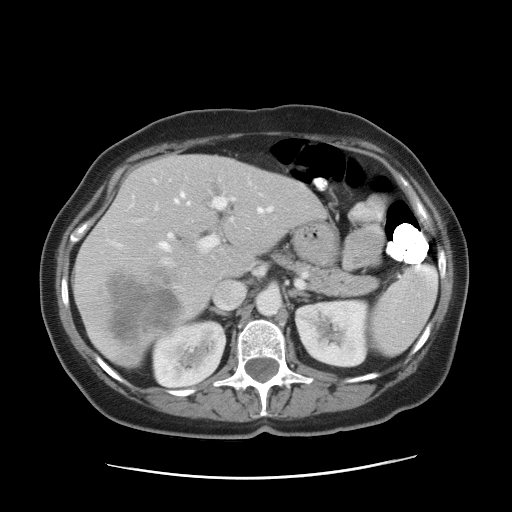

CT image | Abdomen
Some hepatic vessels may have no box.
{"hepatic_vessel": ["box(168, 233, 173, 239)", "box(258, 207, 272, 213)", "box(160, 242, 169, 250)", "box(187, 202, 189, 204)", "box(154, 180, 156, 182)", "box(166, 258, 169, 259)", "box(212, 198, 235, 208)", "box(175, 199, 178, 203)", "box(230, 218, 232, 220)", "box(181, 193, 184, 197)", "box(198, 234, 218, 252)", "box(112, 242, 120, 246)", "box(131, 204, 133, 205)"], "liver_tumor": ["box(97, 260, 187, 350)"]}